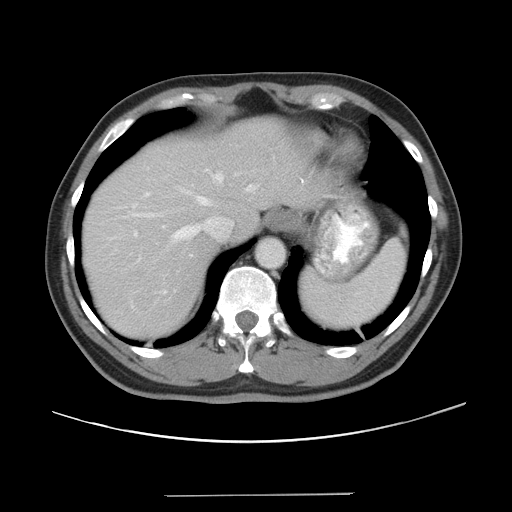
Abdomen; CT image
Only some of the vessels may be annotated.
14 hepatic vessel regions are located at x1=163, y1=226, x2=164, y2=228; x1=235, y1=173, x2=239, y2=175; x1=132, y1=204, x2=136, y2=207; x1=206, y1=169, x2=209, y2=171; x1=246, y1=184, x2=256, y2=191; x1=190, y1=254, x2=191, y2=256; x1=197, y1=196, x2=210, y2=204; x1=163, y1=290, x2=166, y2=292; x1=135, y1=232, x2=137, y2=235; x1=174, y1=226, x2=199, y2=239; x1=132, y1=212, x2=157, y2=216; x1=211, y1=173, x2=222, y2=181; x1=181, y1=190, x2=186, y2=192; x1=145, y1=193, x2=149, y2=195.